FLAIR MRI.
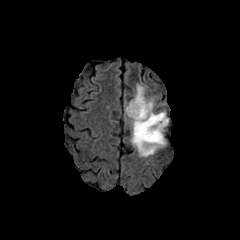
T1-weighted magnetic resonance.
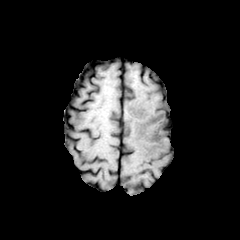
Post-contrast T1-weighted MR.
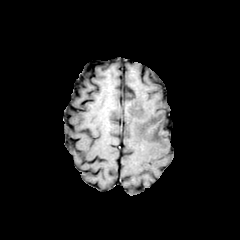
T2-weighted MR.
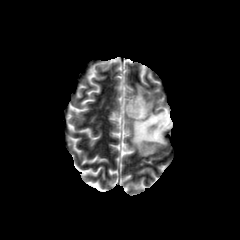
Edema: bounding box rect(125, 84, 169, 157).
Non-enhancing tumor core: bounding box rect(142, 114, 167, 139).